FLAIR MR image.
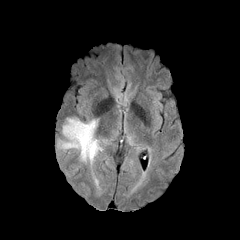
T1-weighted MR image.
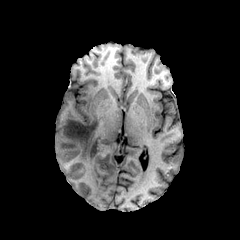
Post-contrast T1-weighted magnetic resonance.
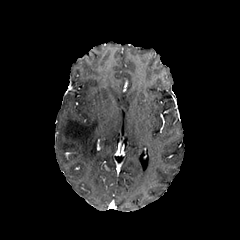
T2-weighted MR.
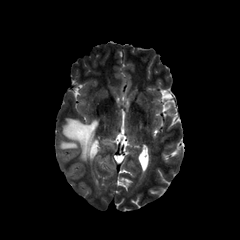
The edema is at x1=57 y1=117 x2=101 y2=164.